Abdomen. Slice 96 of 144. CT. Field of view 333x333 mm.

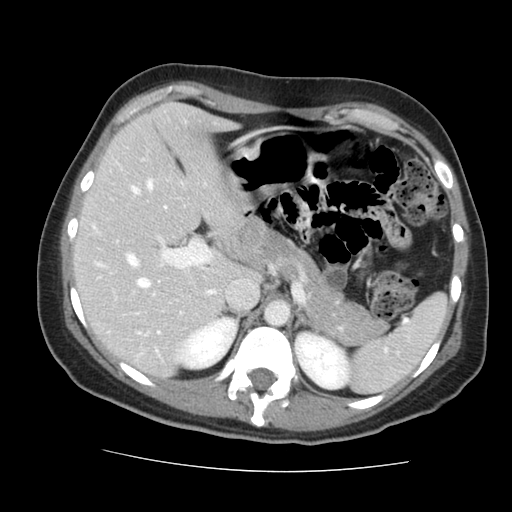 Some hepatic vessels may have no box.
4 hepatic vessel regions are bounded by <bbox>93, 227, 95, 229</bbox>, <bbox>138, 279, 148, 287</bbox>, <bbox>97, 263, 102, 266</bbox>, <bbox>127, 255, 136, 266</bbox>.